Field of view 335 mm wide, 1.00 mm slice spacing, CT scan slice 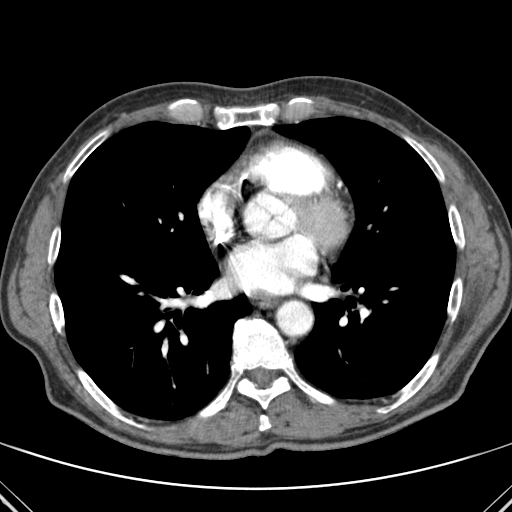

2 lung regions are located at 55, 121, 250, 419; 274, 117, 455, 398. 13 bone regions are bounded by 170, 99, 196, 107; 215, 104, 278, 129; 448, 278, 462, 320; 64, 131, 106, 180; 449, 205, 464, 248; 289, 98, 311, 103; 405, 137, 444, 181; 49, 293, 64, 332; 259, 415, 270, 430; 48, 228, 60, 263; 78, 370, 142, 427; 199, 319, 334, 418; 378, 354, 438, 413.